Slice 426/455; CT scan slice; 512x512
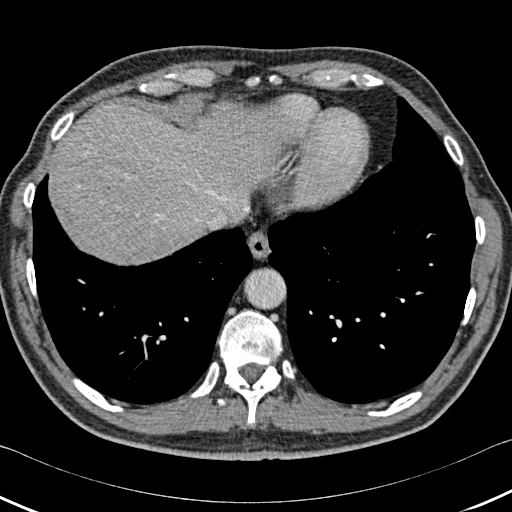 2 lung regions appear at region(265, 96, 476, 403); region(32, 174, 260, 404). 12 bone regions are located at region(219, 311, 281, 424); region(475, 216, 485, 243); region(73, 379, 122, 411); region(23, 183, 34, 207); region(283, 361, 293, 378); region(248, 78, 258, 84); region(26, 259, 35, 295); region(463, 288, 475, 324); region(51, 112, 73, 140); region(191, 362, 218, 397); region(444, 135, 462, 164); region(368, 392, 421, 416). The liver appears at region(49, 101, 283, 263).